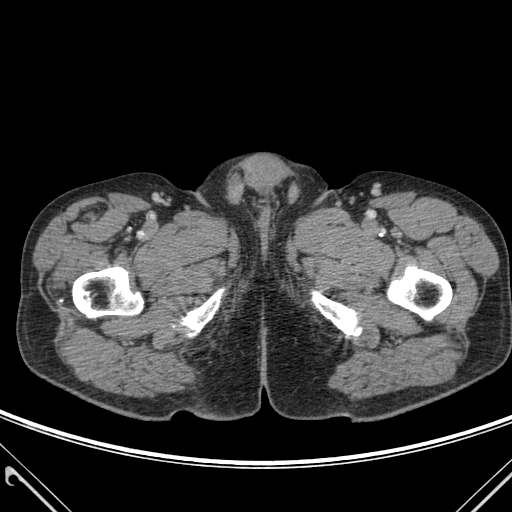

Computed tomography; 512x512

<segmentation>
  <bone>box(312, 291, 361, 335); box(388, 266, 451, 319); box(181, 289, 223, 336); box(73, 267, 143, 317)</bone>
</segmentation>